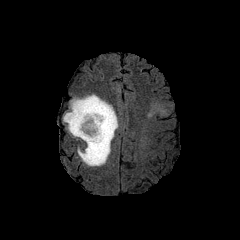
FLAIR MR.
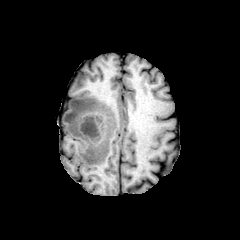
T1-weighted MRI.
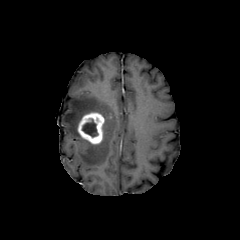
Post-contrast T1-weighted magnetic resonance.
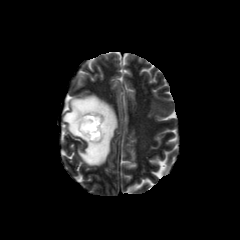
T2-weighted MR of the same slice.
Enhancing tumor: bounding box 77:112:105:144.
Non-enhancing tumor core: bounding box 82:121:96:136.
Edema: bounding box 62:94:118:167.